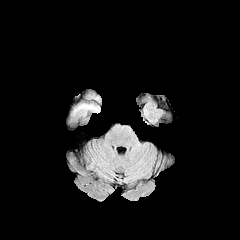
FLAIR MR.
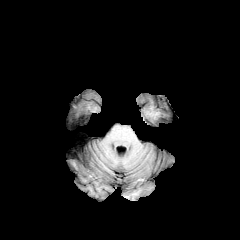
T1-weighted MRI of the same slice.
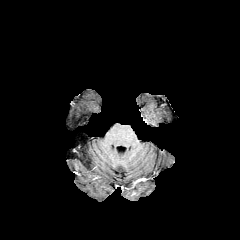
Post-contrast T1-weighted magnetic resonance.
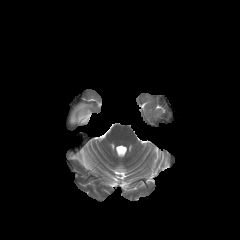
T2-weighted magnetic resonance.
Image size 240x240.
Annotated regions:
- edema: box=[72, 103, 99, 120]